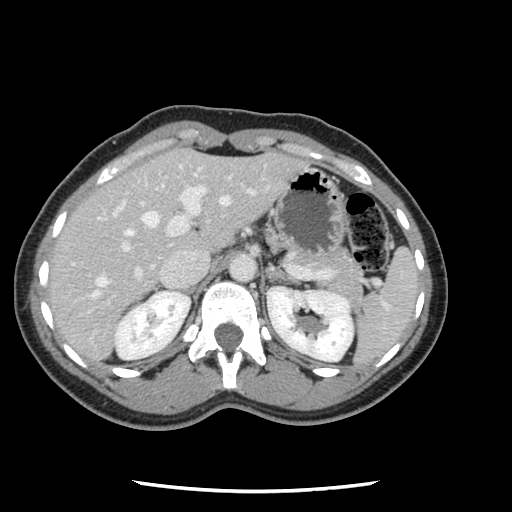

CT.
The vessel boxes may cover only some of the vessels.
11 hepatic vessel regions are located at 247, 189, 253, 192; 179, 185, 205, 213; 122, 243, 128, 249; 126, 229, 132, 234; 194, 168, 198, 174; 135, 268, 140, 276; 93, 277, 106, 296; 167, 216, 187, 235; 220, 196, 228, 204; 112, 200, 124, 214; 142, 211, 158, 225.